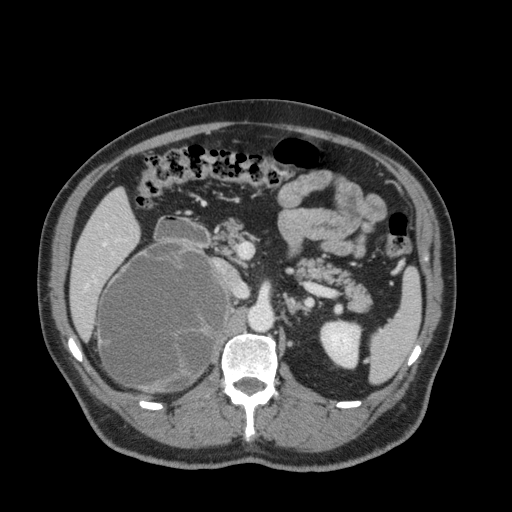
CT slice.
<segmentation>
  <liver>71 189 138 339</liver>
  <kidney>321 322 359 367</kidney>
</segmentation>